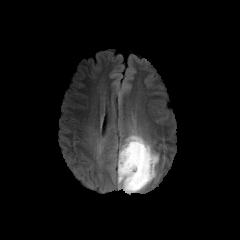
FLAIR MRI.
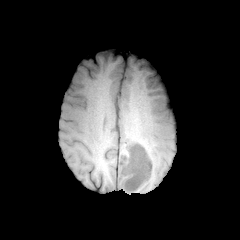
T1-weighted MR image of the same slice.
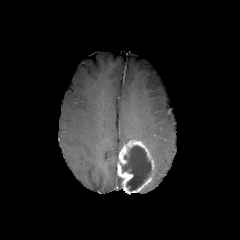
Post-contrast T1-weighted magnetic resonance.
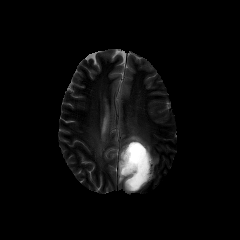
Same slice, T2-weighted MR image.
edema:
  - <box>119,125,159,182</box>
non-enhancing_tumor_core:
  - <box>122,145,151,190</box>
enhancing_tumor:
  - <box>117,140,154,193</box>